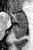 Magnetic resonance | Hippocampus | 33x50
anterior_hippocampus:
  - [7,11,27,22]
posterior_hippocampus:
  - [13,23,27,38]